Slice index 16, CT slice, Liver 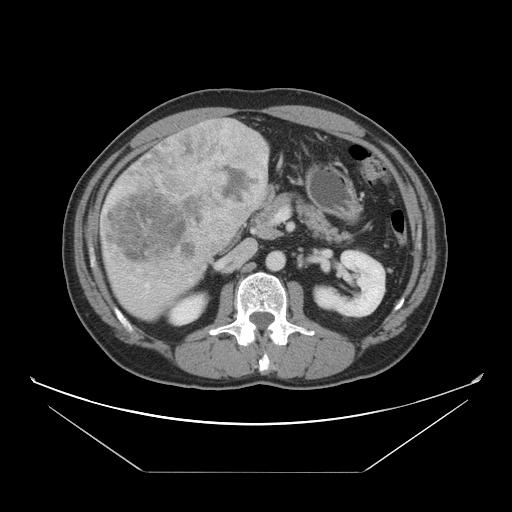
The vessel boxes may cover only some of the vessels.
Hepatic vessel at [105,251,111,259], [129,276,140,282], [158,281,165,286], [122,271,124,275], [145,283,149,293].
Liver tumor at [102,120,259,278].